512x512 px, CT scan slice, Liver

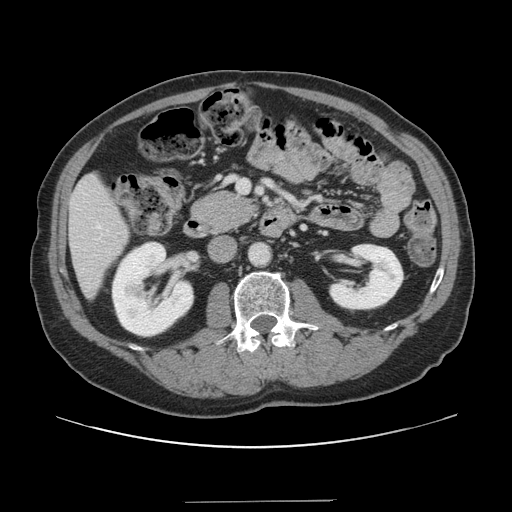 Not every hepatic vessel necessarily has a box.
<segmentation>
  <hepatic_vessel>238,180,247,191; 97,226,99,227</hepatic_vessel>
</segmentation>